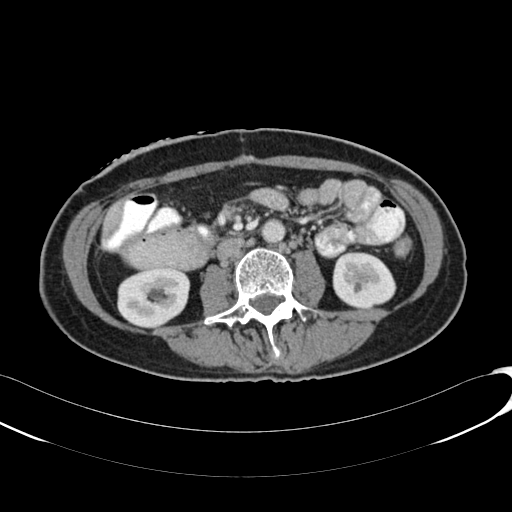
Computed tomography
• liver: x1=102 y1=202 x2=120 y2=236
• kidney: x1=118 y1=268 x2=185 y2=326, x1=334 y1=253 x2=394 y2=307